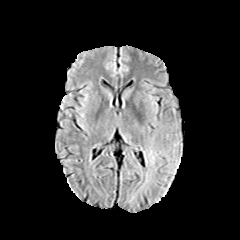
FLAIR magnetic resonance.
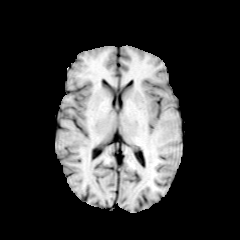
T1-weighted MRI.
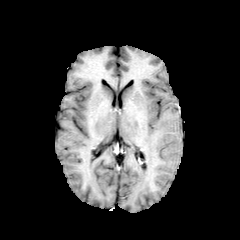
Same slice, post-contrast T1-weighted MR.
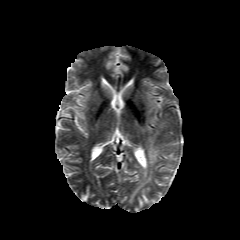
T2-weighted magnetic resonance.
Brain. 240x240.
Findings:
• edema: 144, 145, 157, 165